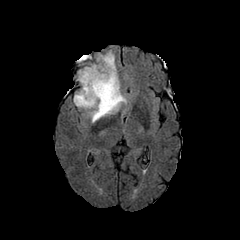
FLAIR magnetic resonance.
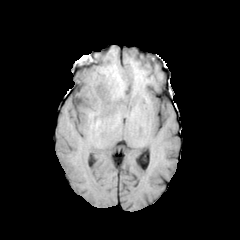
T1-weighted magnetic resonance.
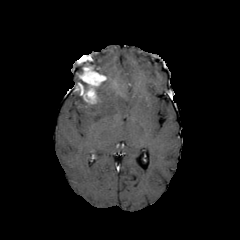
Post-contrast T1-weighted MRI.
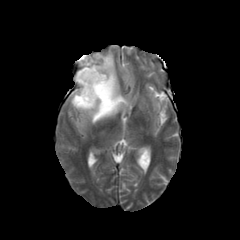
T2-weighted magnetic resonance of the same slice.
<segmentation>
  <edema>73:52:127:123</edema>
  <non-enhancing_tumor_core>98:82:109:97</non-enhancing_tumor_core>
  <enhancing_tumor>75:56:118:106</enhancing_tumor>
</segmentation>